Computed tomography, Liver
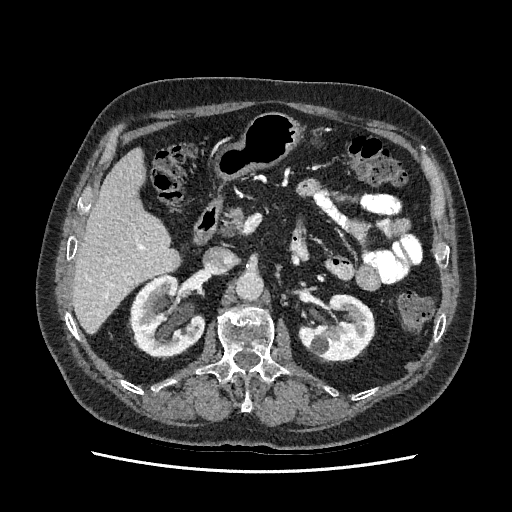

kidney:
  - 300 295 373 359
  - 131 276 203 355
liver:
  - 73 149 181 332